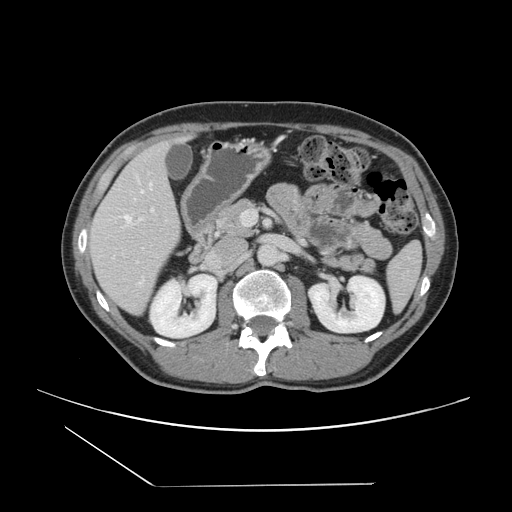
512x512, CT slice
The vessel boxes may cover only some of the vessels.
hepatic_vessel:
  - 138 284 141 284
  - 152 184 152 187
  - 126 220 135 225